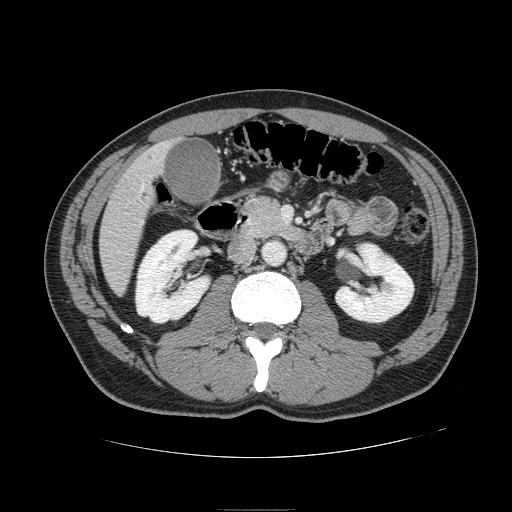 CT scan slice, 512x512 px
The pancreas is located at <bbox>244, 198, 301, 238</bbox>.